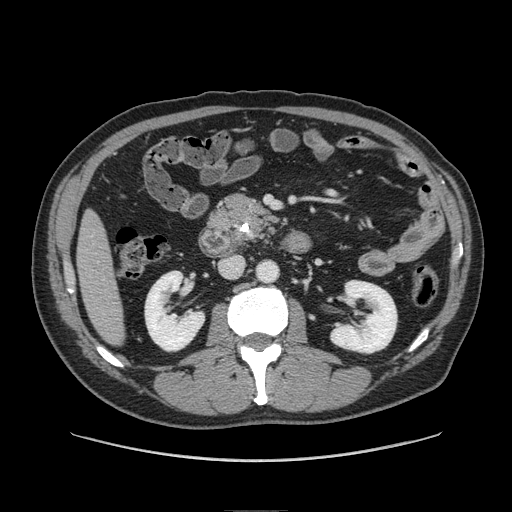

CT slice | Image size 512x512
Pancreas = 204,190,286,252.